Abdomen, CT slice 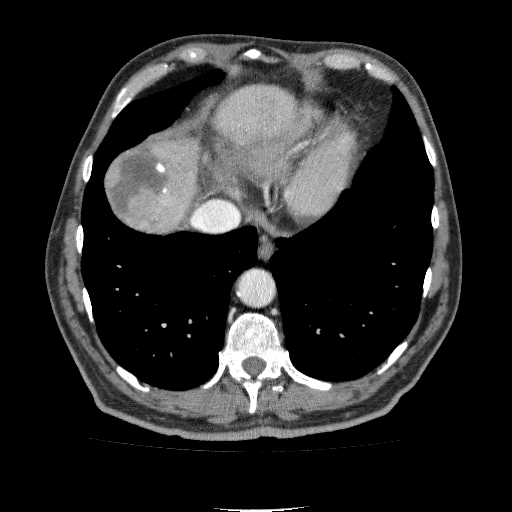
Liver lesion = 242,138,285,177; 105,146,177,227.
Liver = 135,82,298,232.